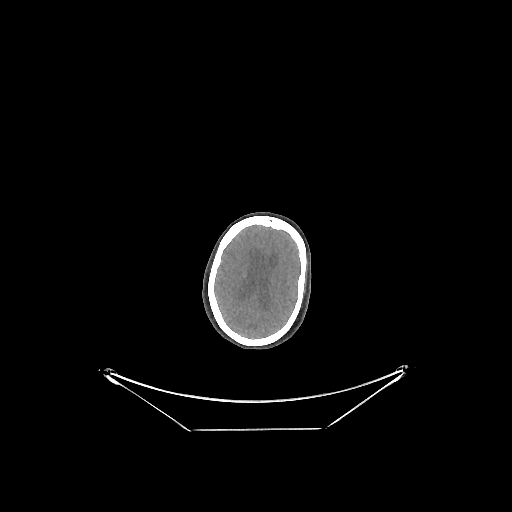

Computed tomography, Brain

Annotated regions:
• brain: left=214, top=225, right=300, bottom=338